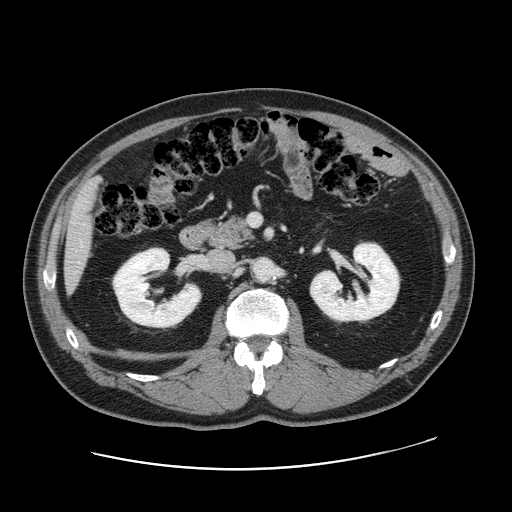 CT scan slice. Liver. 512x512.
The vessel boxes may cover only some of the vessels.
hepatic vessel: bbox(84, 206, 88, 208); bbox(69, 283, 72, 288); bbox(78, 261, 80, 262); bbox(89, 178, 96, 185)